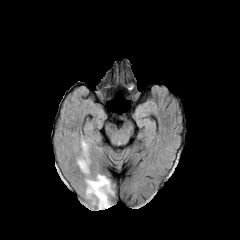
FLAIR MR.
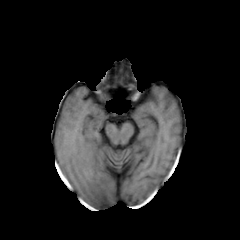
Same slice, T1-weighted MR image.
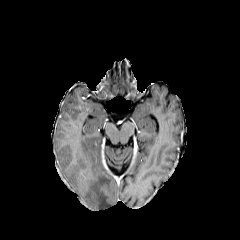
Same slice, post-contrast T1-weighted magnetic resonance.
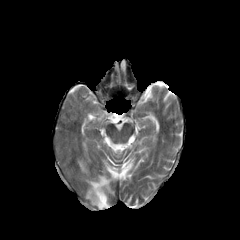
T2-weighted magnetic resonance.
Head
Edema: bounding box x1=77, y1=158, x2=89, y2=175; x1=85, y1=174, x2=113, y2=209; x1=81, y1=140, x2=88, y2=157.